Abdomen; CT image; Image size 512x512; Slice 320 of 856 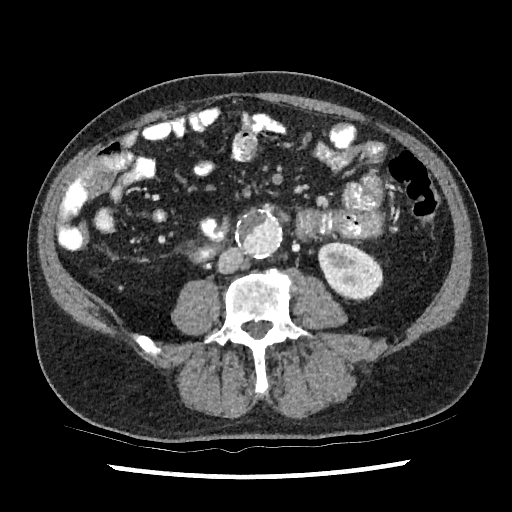

kidney: box(322, 245, 381, 298)